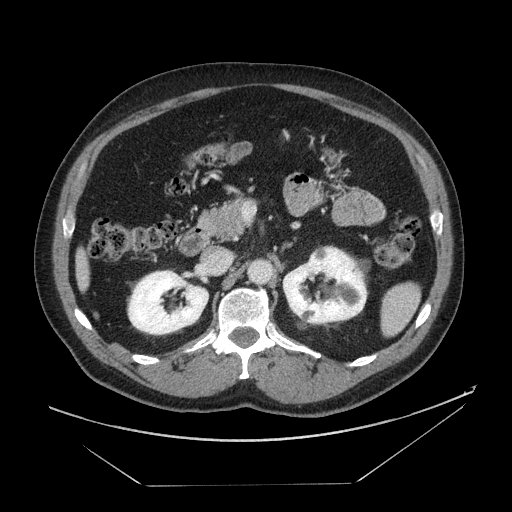
CT scan slice

The pancreas is located at 199 196 245 237.